Image width 461 mm, Abdomen, Slice 28/49, CT image, 512x512 px 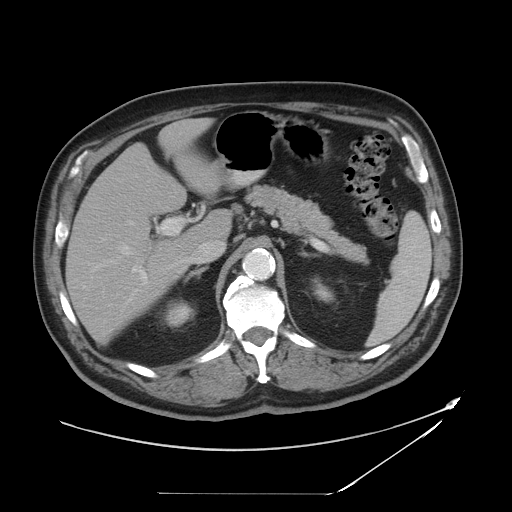 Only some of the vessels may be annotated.
Annotated regions:
- hepatic vessel: x1=83, y1=286, x2=84, y2=287; x1=117, y1=242, x2=131, y2=254; x1=131, y1=256, x2=148, y2=286; x1=91, y1=260, x2=116, y2=271; x1=128, y1=219, x2=133, y2=224; x1=116, y1=235, x2=118, y2=236; x1=121, y1=289, x2=137, y2=315; x1=158, y1=247, x2=160, y2=248; x1=145, y1=234, x2=146, y2=238; x1=168, y1=257, x2=188, y2=267